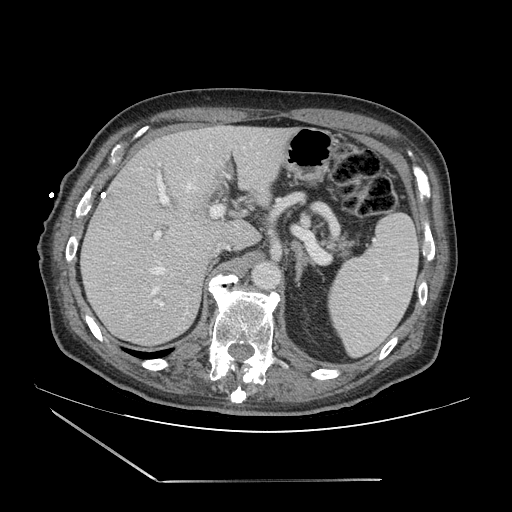
CT scan slice
pancreas:
  - box=[325, 237, 356, 256]